Image size 240x240. Head.
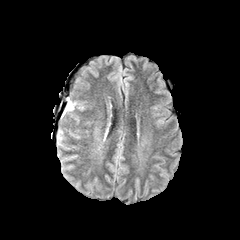
FLAIR MRI.
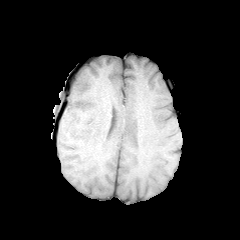
T1-weighted MR.
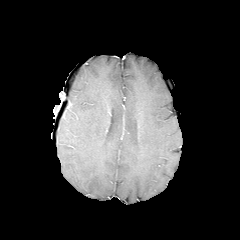
Same slice, post-contrast T1-weighted MR.
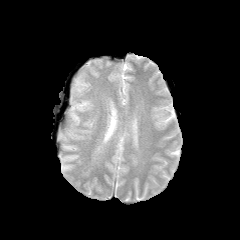
T2-weighted MRI.
Annotated regions:
* edema: bbox(66, 100, 85, 112)